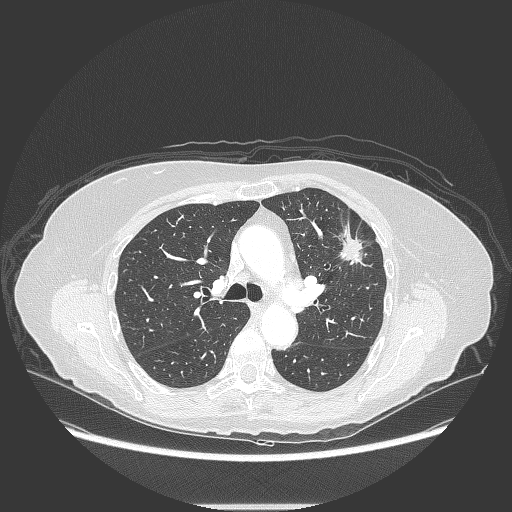 CT scan slice

Lung tumor = <bbox>332, 214, 373, 267</bbox>.